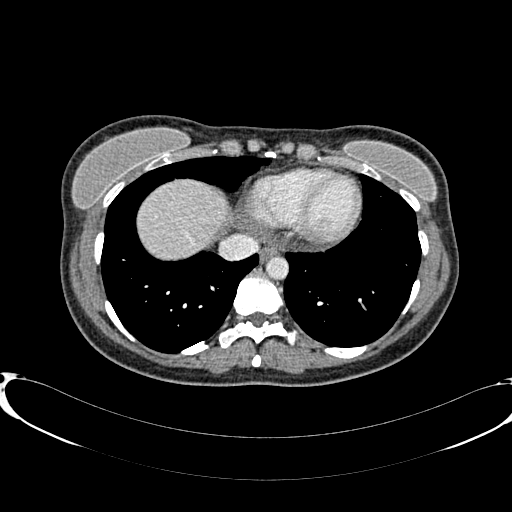 Image size 512x512 | CT
liver:
  - 138:180:227:258